CT scan slice | Abdomen | Slice 49 of 73
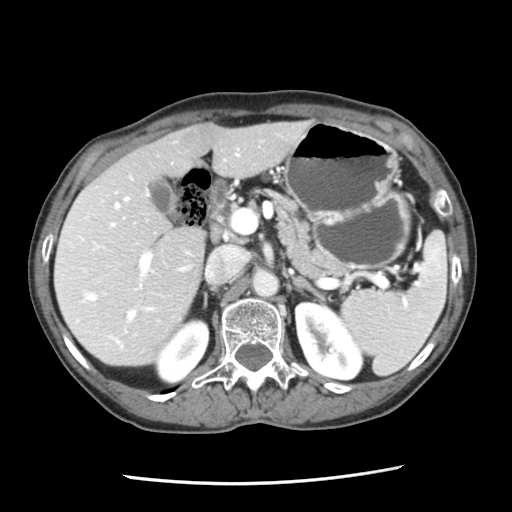
Pancreas — rect(249, 187, 343, 279); rect(207, 200, 247, 245).